Brain
FLAIR magnetic resonance.
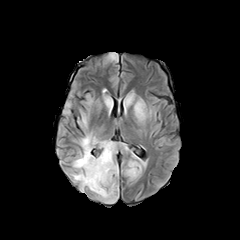
T1-weighted MRI.
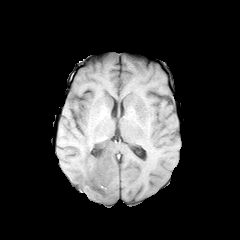
Post-contrast T1-weighted MRI.
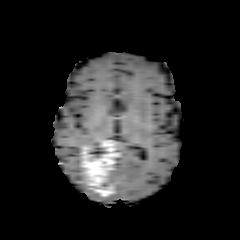
T2-weighted MR image.
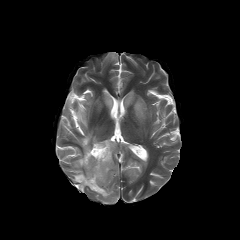
Enhancing tumor at (82, 140, 115, 195).
Edema at (72, 170, 83, 182), (74, 134, 99, 167), (78, 110, 85, 123).
Non-enhancing tumor core at (84, 142, 105, 161), (99, 174, 113, 189).